CT image | Field of view 429x429 mm 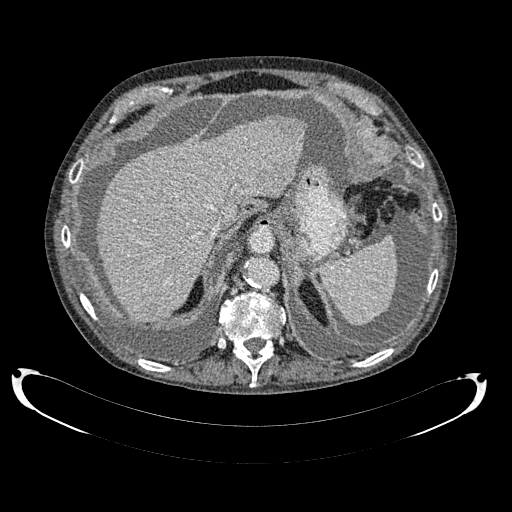

Liver: bounding box [96,115,306,322].
Liver lesion: bounding box [283,127,301,146].